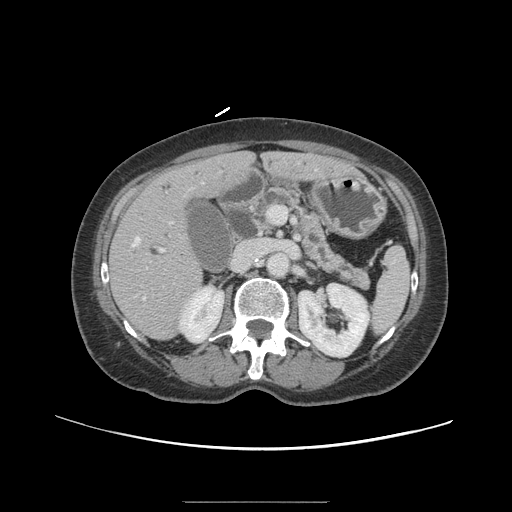

CT scan slice

pancreas: (left=253, top=189, right=368, bottom=287)